FLAIR MR.
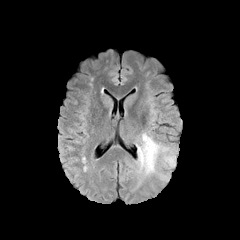
T1-weighted MRI.
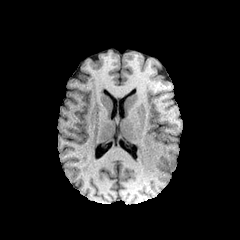
Post-contrast T1-weighted magnetic resonance.
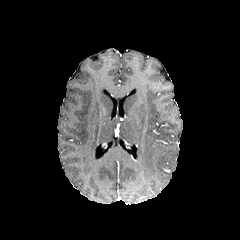
T2-weighted MRI.
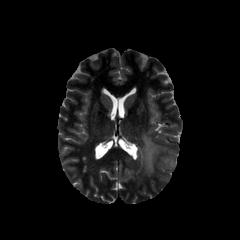
Brain.
Annotated regions:
• edema: [136,133,158,175], [168,157,175,166]